Computed tomography

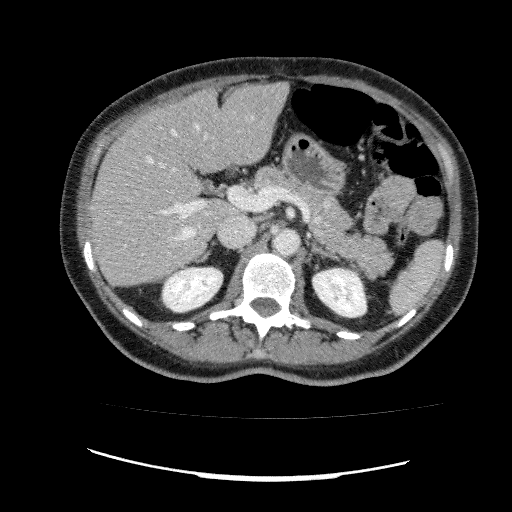 Liver — 89 82 289 285.
Kidney — 313 269 366 316, 163 268 221 311.